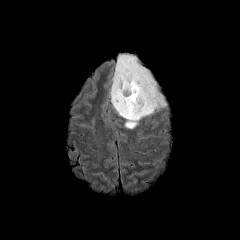
FLAIR MRI.
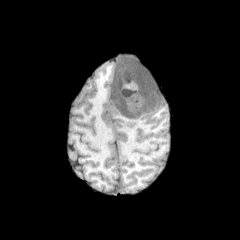
T1-weighted MR image.
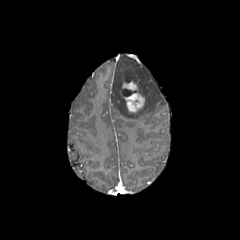
Post-contrast T1-weighted MRI.
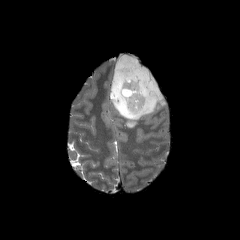
T2-weighted MR.
240x240 px
Enhancing tumor = 119 74 146 113.
Edema = 112 56 166 128.
Non-enhancing tumor core = 118 63 129 75, 123 89 135 96, 123 71 135 81.